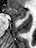 Medial temporal lobe | MRI
- anterior hippocampus: x1=10 y1=7 x2=26 y2=18